Slice 87 of 155
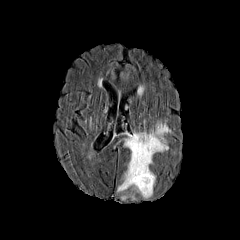
FLAIR MR image.
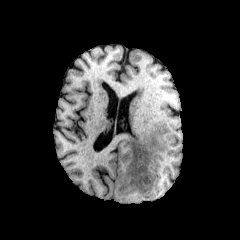
T1-weighted MR of the same slice.
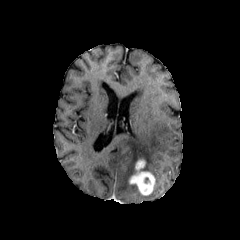
Post-contrast T1-weighted MR.
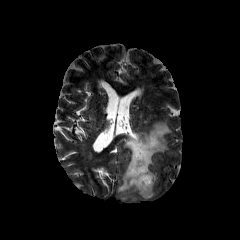
T2-weighted MR image of the same slice.
The enhancing tumor appears at 128 159 155 195. The edema is bounded by 117 119 172 200.